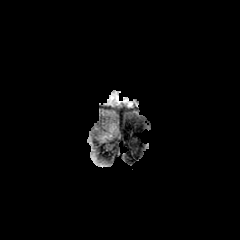
FLAIR MR image.
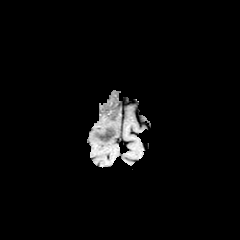
T1-weighted MRI.
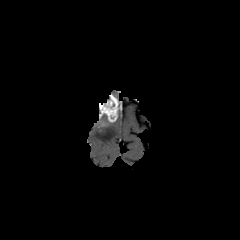
Post-contrast T1-weighted MR.
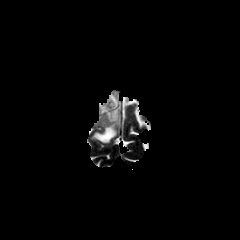
T2-weighted MR.
Brain; Image size 240x240
The enhancing tumor is bounded by rect(98, 94, 119, 126). The edema lies within rect(94, 123, 116, 142).